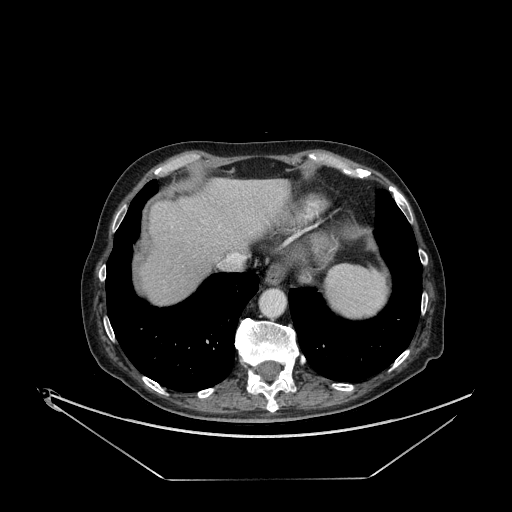

CT
liver:
  - x1=140, y1=178, x2=289, y2=304